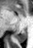
Image size 33x48; MRI; Hippocampus

Posterior hippocampus: bounding box bbox=[15, 30, 26, 42].